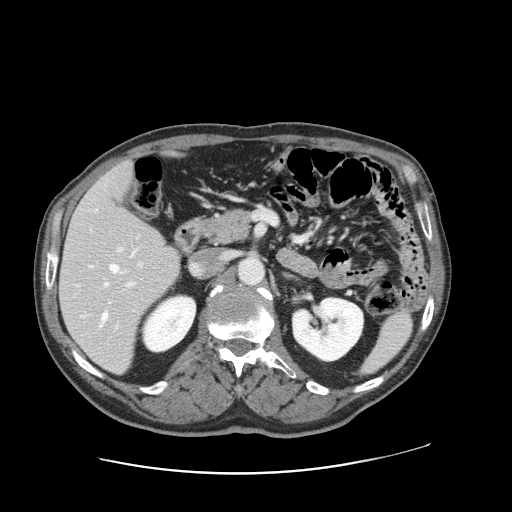

Image size 512x512; CT image; Liver
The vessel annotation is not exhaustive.
10 hepatic vessel regions are located at 127, 282, 133, 286; 131, 251, 135, 256; 118, 248, 122, 250; 105, 283, 107, 285; 100, 324, 101, 327; 96, 209, 97, 211; 110, 265, 118, 272; 102, 313, 107, 323; 89, 265, 92, 267; 139, 264, 141, 265.